240x240 | Slice index 120 | Head
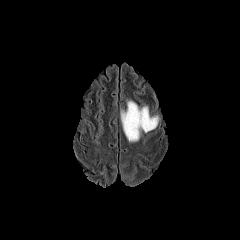
FLAIR MR.
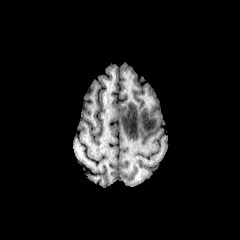
T1-weighted MRI of the same slice.
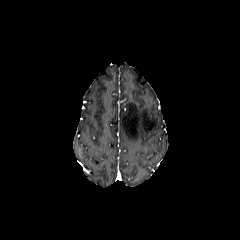
Post-contrast T1-weighted magnetic resonance.
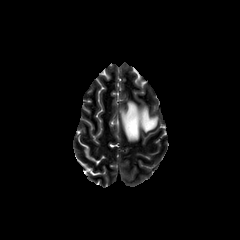
Same slice, T2-weighted MRI.
Edema: (121, 101, 156, 141).